Field of view 240x240 mm | Head
FLAIR MRI.
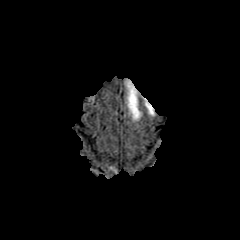
T1-weighted MRI.
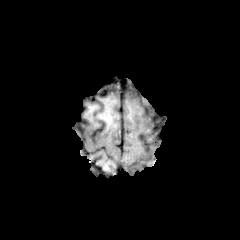
Post-contrast T1-weighted MR.
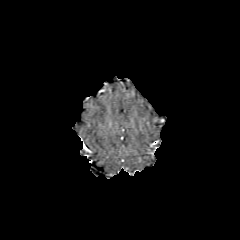
T2-weighted magnetic resonance.
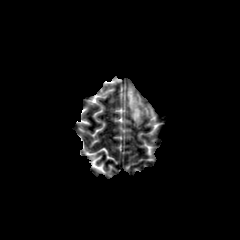
edema:
  - left=128, top=83, right=139, bottom=118